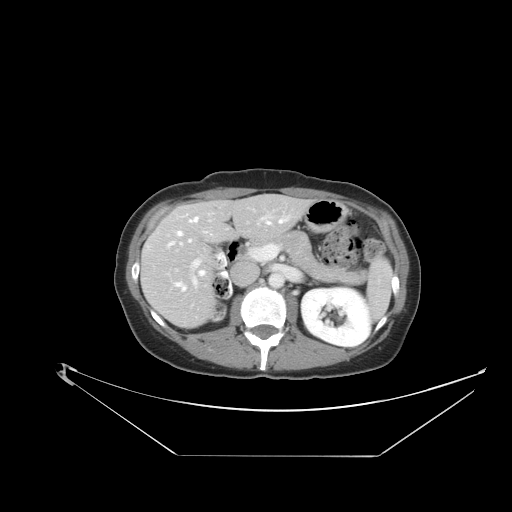

512x512; CT slice; Abdomen

Pancreas — (271,230,367,285).